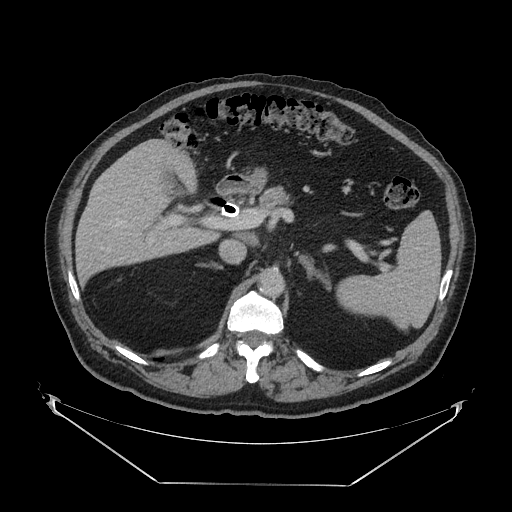
CT slice. 512x512 px.

Pancreas — [260,188,286,207].